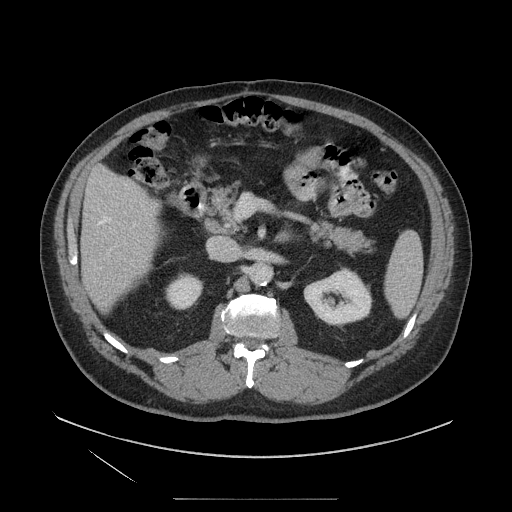
CT slice
{"pancreas": ["bbox(199, 178, 249, 236)", "bbox(309, 218, 377, 256)"]}